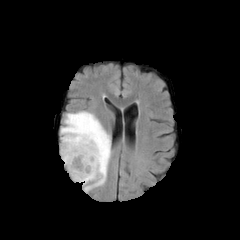
FLAIR MRI.
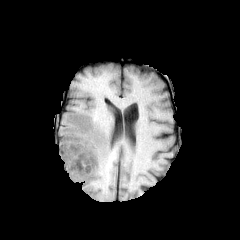
T1-weighted MRI.
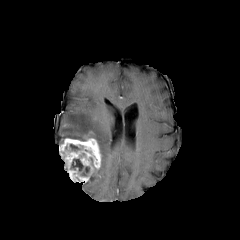
Same slice, post-contrast T1-weighted MR.
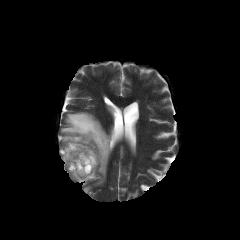
T2-weighted magnetic resonance.
The edema is located at box=[61, 111, 110, 191]. The non-enhancing tumor core is at box=[72, 159, 82, 170]. The enhancing tumor lies within box=[59, 136, 101, 182].